FLAIR MR image.
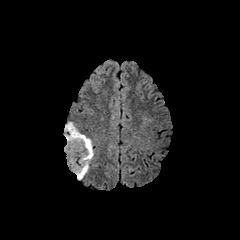
T1-weighted MR image.
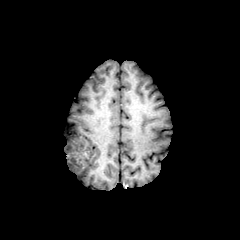
Post-contrast T1-weighted MR.
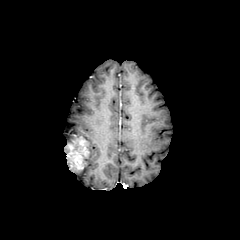
T2-weighted MR image.
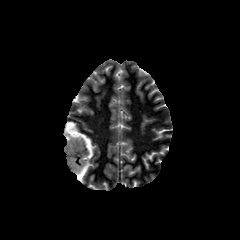
Edema: bounding box [65,121,95,179].
Enhancing tumor: bounding box [68,144,83,170].
Non-enhancing tumor core: bounding box [67,124,88,168].